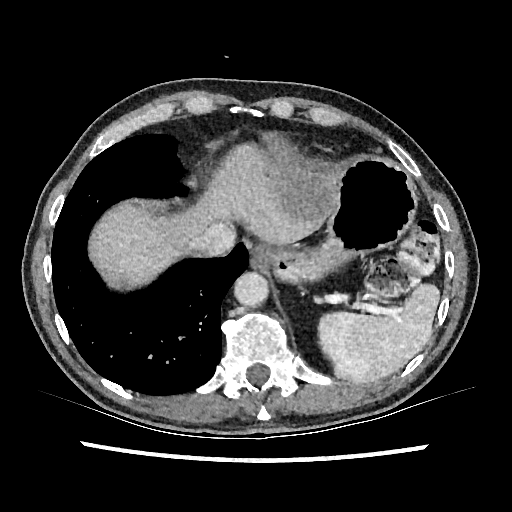
CT.

{"hepatic_lesion": ["bbox(273, 173, 337, 225)", "bbox(262, 167, 269, 177)"], "liver": ["bbox(92, 145, 327, 284)"]}